FLAIR MR.
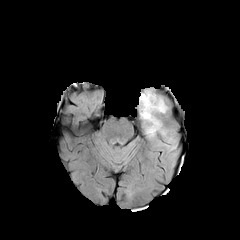
T1-weighted MR.
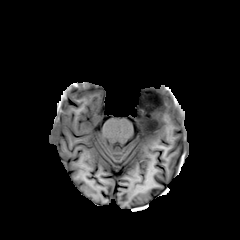
Post-contrast T1-weighted MR image.
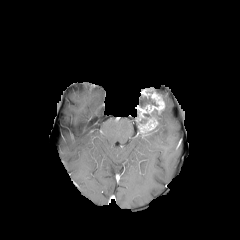
T2-weighted MR image.
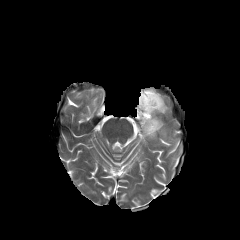
240x240; Brain
Edema at 143 120 162 137.
Non-enhancing tumor core at 139 96 157 107.
Enhancing tumor at 137 89 165 133.